41x48 px | MRI 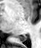
The posterior hippocampus is at bbox=[17, 35, 26, 41].